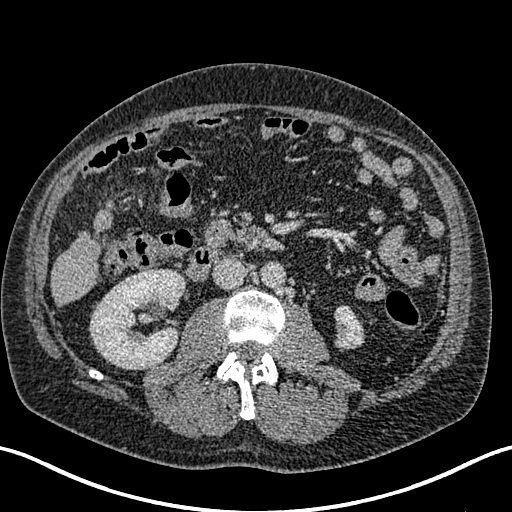 Computed tomography

Hepatic lesion at 90, 237, 99, 255; 95, 223, 106, 234.
Liver at 52, 200, 114, 306.
Kidney at 335, 307, 361, 347; 90, 270, 183, 368.